CT image

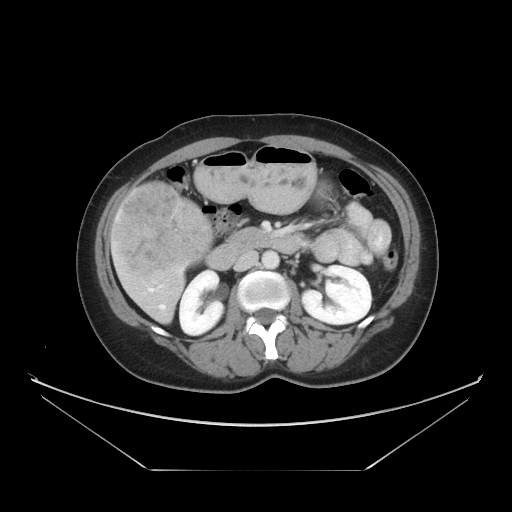 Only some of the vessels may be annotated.
The liver tumor lies within rect(110, 184, 212, 280).